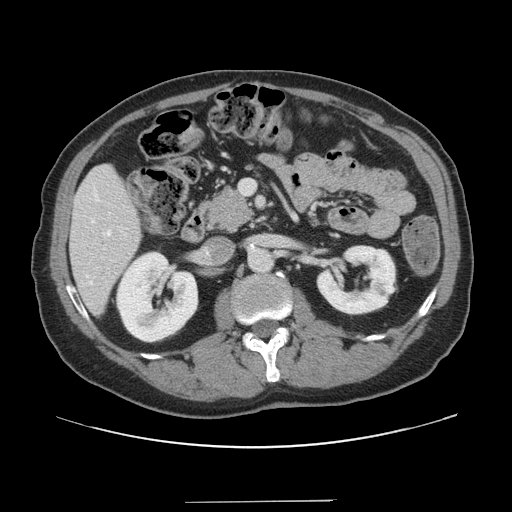
CT image. Liver.
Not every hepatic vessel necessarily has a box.
3 hepatic vessel regions appear at x1=89, y1=281, x2=91, y2=283; x1=240, y1=180, x2=254, y2=194; x1=106, y1=230, x2=110, y2=235.